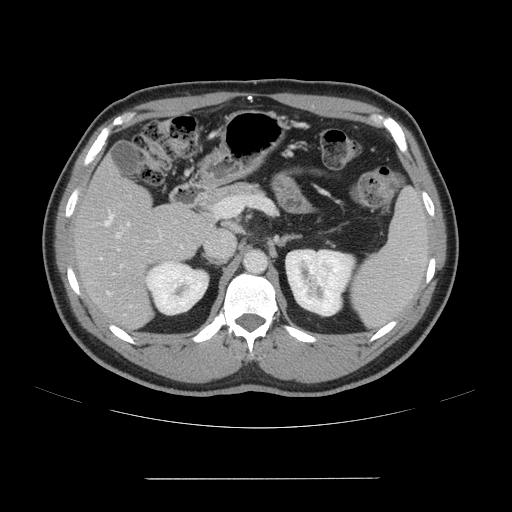 Liver; CT slice

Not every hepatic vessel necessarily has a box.
Annotated regions:
- hepatic vessel: [x1=127, y1=222, x2=129, y2=225], [x1=100, y1=258, x2=101, y2=259], [x1=120, y1=265, x2=121, y2=266], [x1=116, y1=233, x2=119, y2=237], [x1=107, y1=291, x2=111, y2=296], [x1=105, y1=210, x2=113, y2=225]